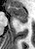

MR image; Hippocampus
anterior hippocampus: box(7, 6, 27, 20) | posterior hippocampus: box(20, 21, 27, 23)